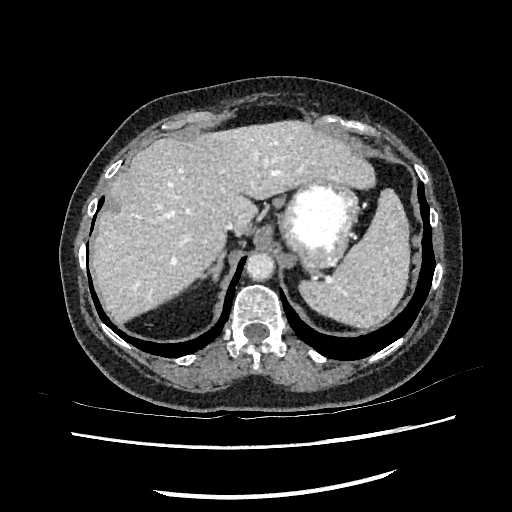

Abdomen | 512x512 | CT scan slice
{
  "liver": [
    "(92,121,375,321)"
  ]
}